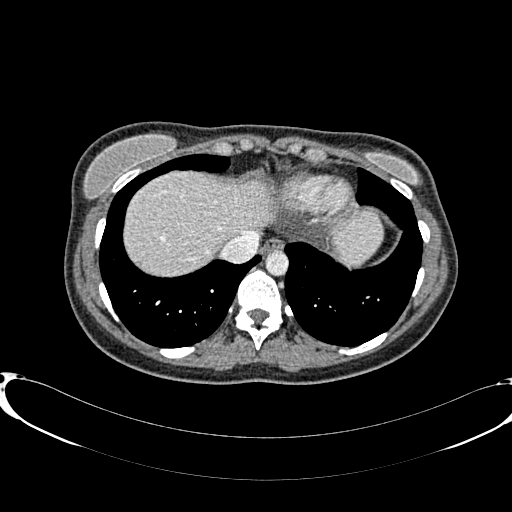 Abdomen; Computed tomography
Liver: bounding box box(334, 211, 381, 264); box(125, 172, 271, 274).